Slice 103 of 155. Head.
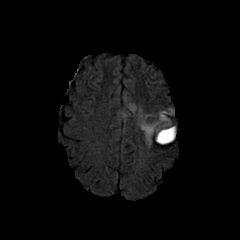
FLAIR MR image.
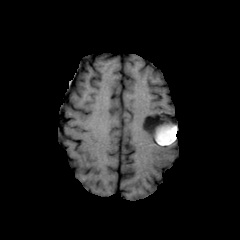
T1-weighted magnetic resonance of the same slice.
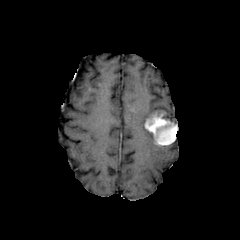
Same slice, post-contrast T1-weighted MR.
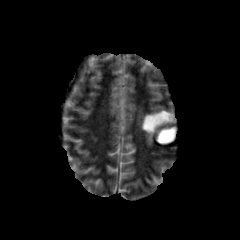
Same slice, T2-weighted MRI.
The non-enhancing tumor core is located at (144, 110, 173, 123). The enhancing tumor appears at (144, 112, 176, 144). 2 edema regions appear at (158, 108, 174, 119), (120, 102, 155, 146).